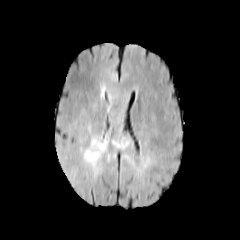
FLAIR MR image.
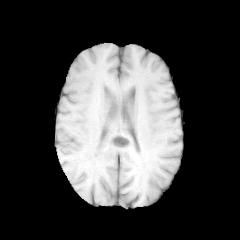
T1-weighted MR.
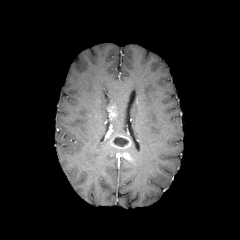
Same slice, post-contrast T1-weighted MR.
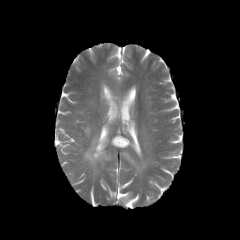
Same slice, T2-weighted MR image.
Brain. 240x240 px.
<segmentation>
  <edema>box(83, 137, 107, 166)</edema>
  <enhancing_tumor>box(110, 135, 131, 149); box(106, 102, 118, 120); box(122, 152, 131, 160)</enhancing_tumor>
  <non-enhancing_tumor_core>box(113, 137, 128, 146)</non-enhancing_tumor_core>
</segmentation>